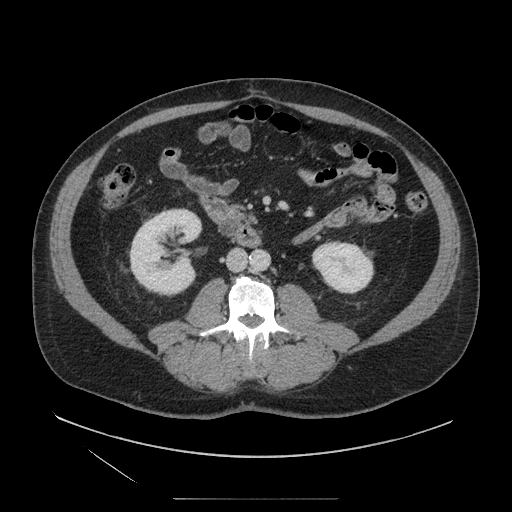 Abdomen; Computed tomography

• pancreas: <box>211,207,244,240</box>
• pancreatic tumor: <box>220,218,238,234</box>